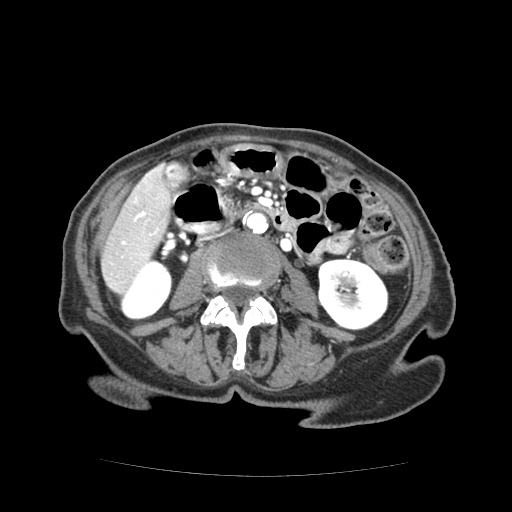
Computed tomography; Image size 512x512

{
  "pancreas": [
    "[222, 190, 239, 208]"
  ]
}